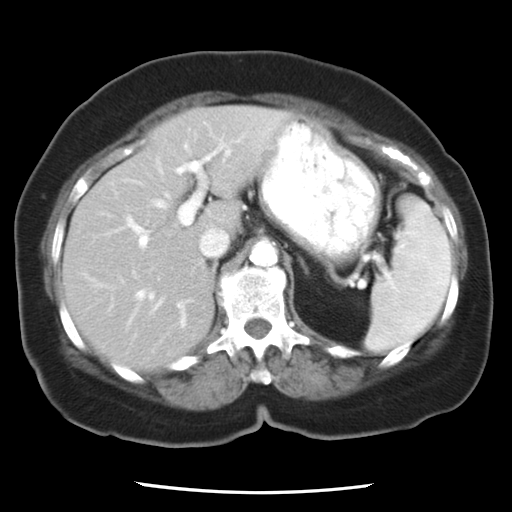 CT
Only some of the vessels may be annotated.
hepatic_vessel:
  - left=177, top=154, right=212, bottom=225
  - left=200, top=233, right=226, bottom=256
  - left=158, top=202, right=164, bottom=207
  - left=139, top=233, right=146, bottom=245
  - left=128, top=220, right=140, bottom=231
  - left=178, top=303, right=180, bottom=306
  - left=137, top=291, right=153, bottom=297